Liver. CT slice. Field of view 399 mm wide, 2.50 mm slice spacing. 512x512. 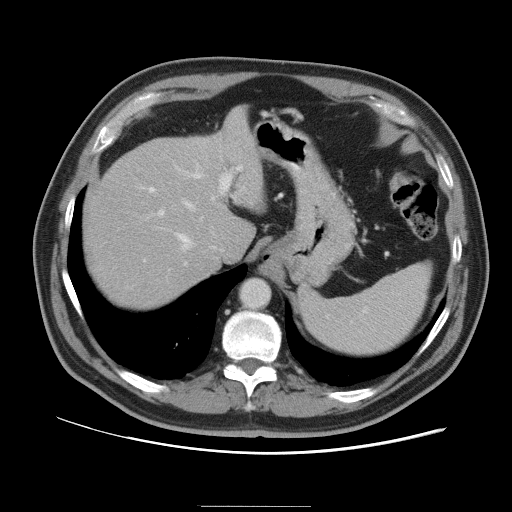
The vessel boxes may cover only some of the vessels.
{
  "partial": true,
  "hepatic_vessel": {
    "n_total": 16,
    "boxes": [
      "(left=182, top=164, right=202, bottom=178)",
      "(left=219, top=169, right=231, bottom=195)",
      "(left=175, top=232, right=192, bottom=250)",
      "(left=212, top=196, right=213, bottom=200)",
      "(left=239, top=186, right=244, bottom=194)",
      "(left=183, top=199, right=194, bottom=210)",
      "(left=176, top=166, right=181, bottom=171)",
      "(left=145, top=217, right=147, bottom=219)",
      "(left=149, top=188, right=154, bottom=192)",
      "(left=184, top=262, right=186, bottom=264)",
      "(left=231, top=166, right=242, bottom=170)",
      "(left=201, top=217, right=202, bottom=219)",
      "(left=143, top=259, right=145, bottom=261)",
      "(left=150, top=210, right=163, bottom=216)",
      "(left=210, top=246, right=216, bottom=249)"
    ]
  }
}